FLAIR MRI.
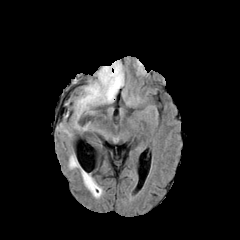
T1-weighted MR image.
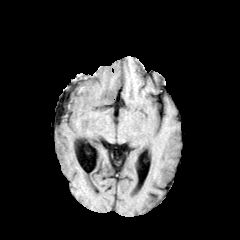
Post-contrast T1-weighted MR image.
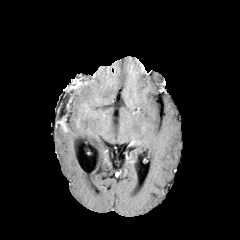
T2-weighted MR.
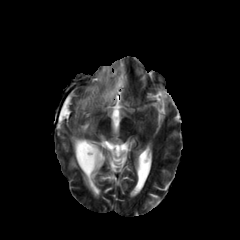
Head
Segmented structures:
- edema: x1=68 y1=154 x2=103 y2=198, x1=59 y1=124 x2=71 y2=136, x1=75 y1=62 x2=125 y2=119